Abdomen. Slice 29 of 41. CT.

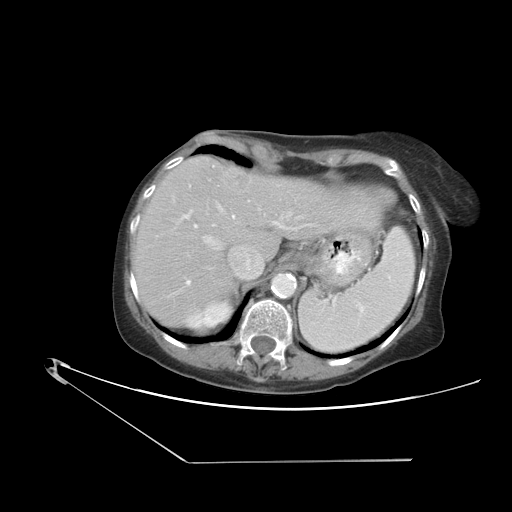
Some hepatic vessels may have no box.
Annotated regions:
• liver tumor: {"x1": 224, "y1": 169, "x2": 249, "y2": 193}
• hepatic vessel: {"x1": 229, "y1": 245, "x2": 264, "y2": 271}, {"x1": 280, "y1": 212, "x2": 290, "y2": 218}, {"x1": 179, "y1": 210, "x2": 191, "y2": 221}, {"x1": 232, "y1": 215, "x2": 234, "y2": 218}, {"x1": 271, "y1": 221, "x2": 300, "y2": 229}, {"x1": 194, "y1": 225, "x2": 196, "y2": 227}, {"x1": 218, "y1": 205, "x2": 222, "y2": 211}, {"x1": 202, "y1": 234, "x2": 222, "y2": 250}, {"x1": 186, "y1": 280, "x2": 190, "y2": 284}, {"x1": 213, "y1": 224, "x2": 214, "y2": 225}